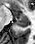 MRI; Medial temporal lobe

{
  "anterior_hippocampus": [
    "(left=12, top=12, right=27, bottom=20)"
  ],
  "posterior_hippocampus": [
    "(left=14, top=21, right=27, bottom=27)"
  ]
}